Slice index 45. 240x240.
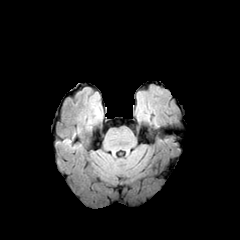
FLAIR MRI.
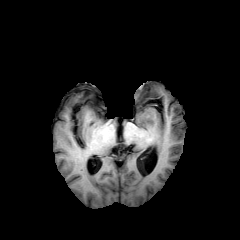
T1-weighted MR image of the same slice.
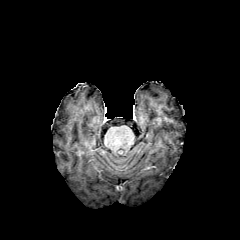
Post-contrast T1-weighted MR image.
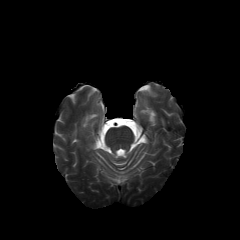
T2-weighted MR.
edema:
  - 141 108 152 121